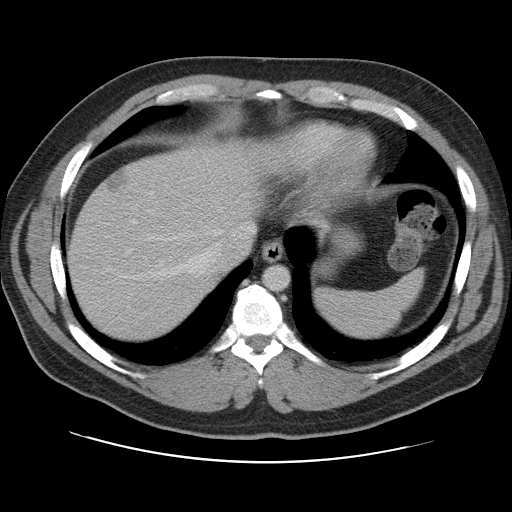

Abdomen, CT slice

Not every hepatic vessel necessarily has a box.
Largest 15 of 17 hepatic vessel regions: bounding box 157:260:190:278, 144:256:147:260, 217:208:222:211, 184:204:186:206, 222:215:226:219, 202:252:209:259, 189:267:193:272, 246:221:254:234, 227:222:231:224, 241:214:244:217, 255:192:260:195, 199:272:202:274, 216:244:219:245, 125:249:131:255, 213:258:214:261.
Liver tumor: bounding box 107:171:128:191.